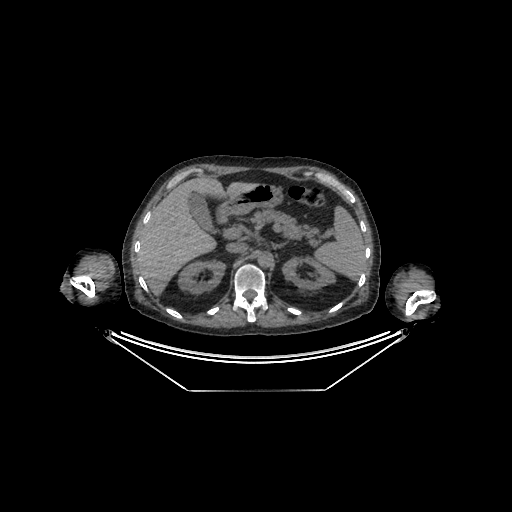

CT image. 512x512.
The liver is located at box=[136, 176, 257, 295]. 2 kidney regions are located at box=[282, 256, 335, 290]; box=[178, 260, 225, 294].